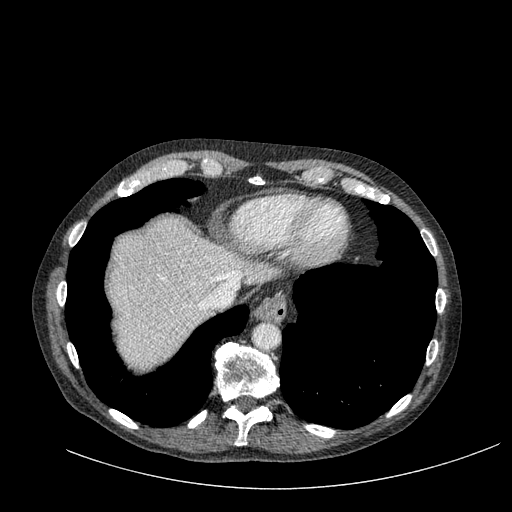

512x512, Computed tomography
Annotated regions:
• liver: region(109, 217, 275, 367)